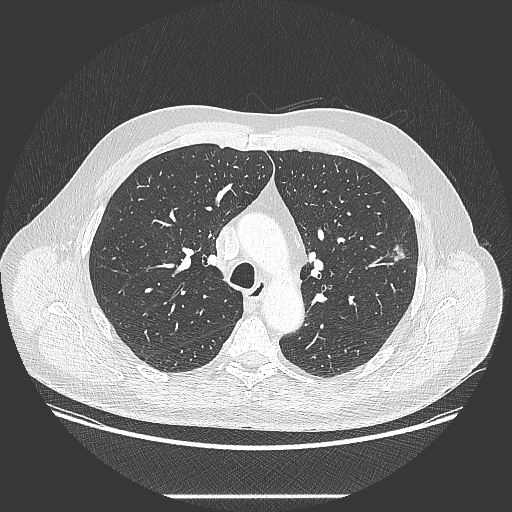

CT image; Thorax
lung tumor: x1=392, y1=243, x2=405, y2=262